Brain, 240x240 px
FLAIR magnetic resonance.
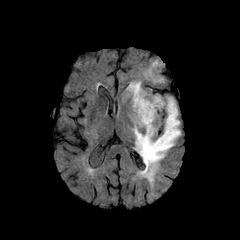
T1-weighted MR image.
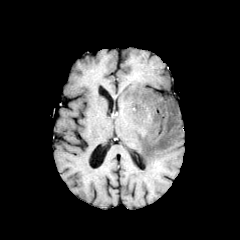
Post-contrast T1-weighted MR image.
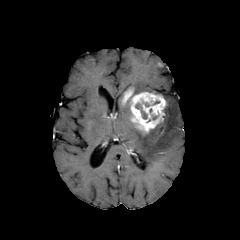
T2-weighted MR image.
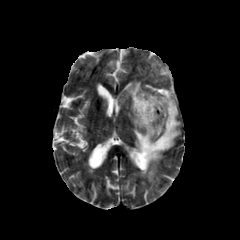
Edema = {"x1": 126, "y1": 82, "x2": 143, "y2": 93}, {"x1": 133, "y1": 96, "x2": 181, "y2": 182}.
Enhancing tumor = {"x1": 123, "y1": 87, "x2": 167, "y2": 133}.